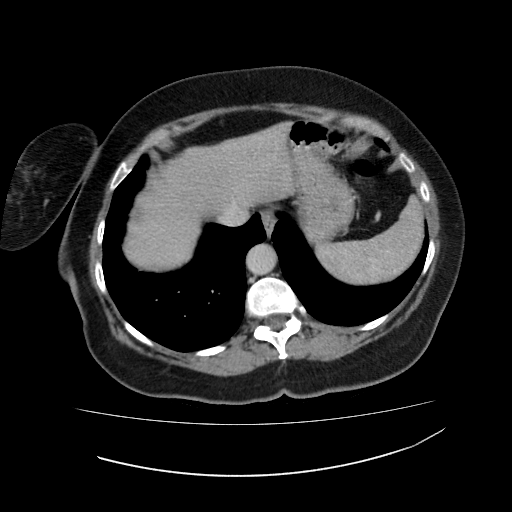 CT
The liver appears at (126,123,294,266).